512x512, Slice 31 of 51, CT scan slice 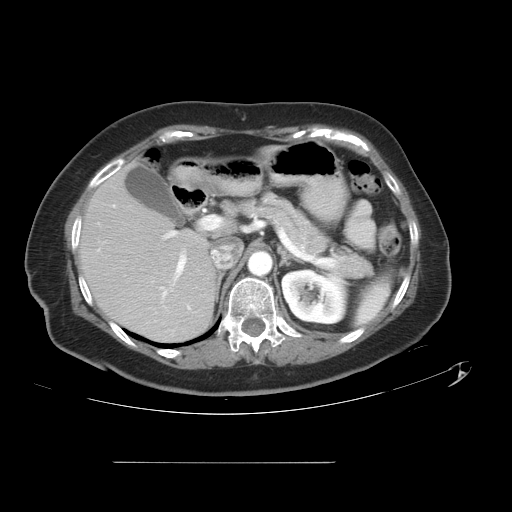 pancreas: bbox(230, 193, 372, 276)